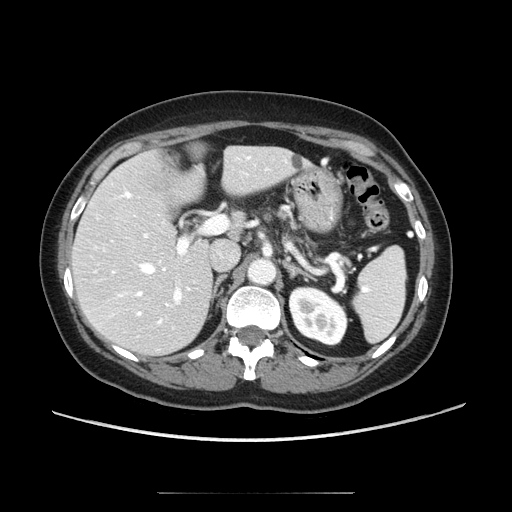

CT scan slice
Pancreas at bbox(277, 211, 291, 220).